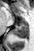
Medial temporal lobe, 34x51 px, MRI
2 anterior hippocampus regions appear at 18, 17, 28, 24; 13, 17, 14, 21. The posterior hippocampus is at 13, 25, 28, 38.